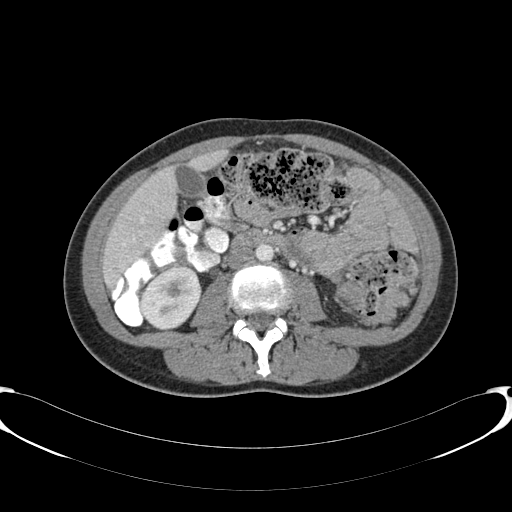 CT scan slice

The kidney appears at bbox=[138, 268, 200, 328]. 2 liver regions appear at bbox=[187, 150, 226, 169]; bbox=[102, 166, 176, 286].